240x240 px, Field of view 240 mm wide, 1.00 mm slice spacing
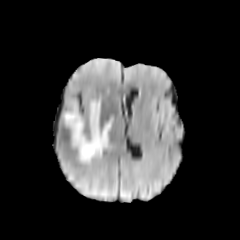
FLAIR MR image.
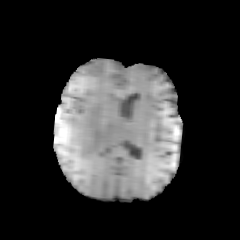
T1-weighted MR image.
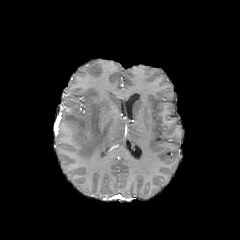
Same slice, post-contrast T1-weighted MR.
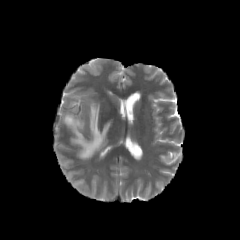
T2-weighted MR.
Annotated regions:
• edema: x1=64, y1=100, x2=113, y2=163